MR. Hippocampus. Image size 35x49.
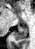
Posterior hippocampus: bounding box 14:27:27:40.